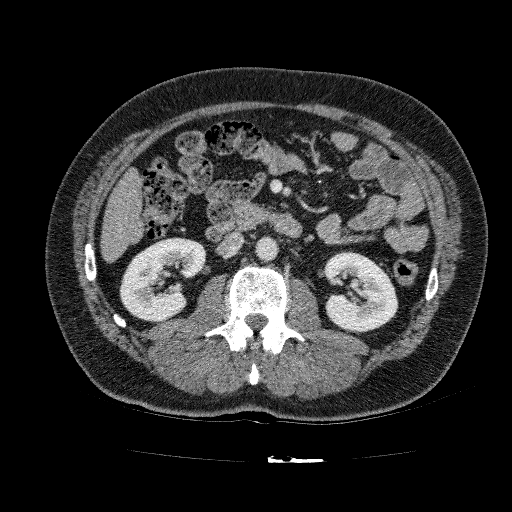 CT scan slice
Kidney: bounding box (325, 253, 397, 331), (120, 238, 205, 320).
Liver: bounding box (101, 168, 143, 261).